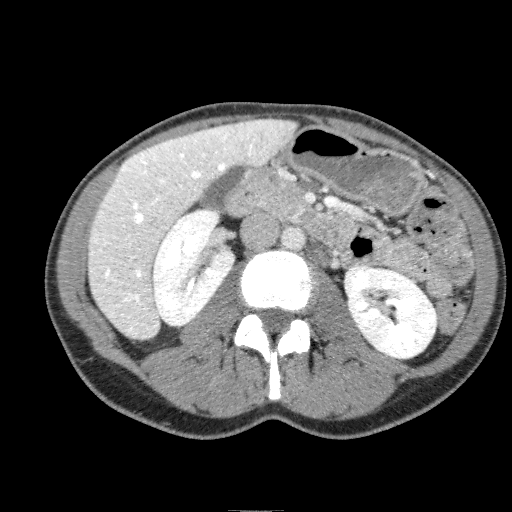
512x512 px; CT image; Liver

Liver at (87,118,297,340).
Kidney at (153,211,233,325), (345,267,436,357).